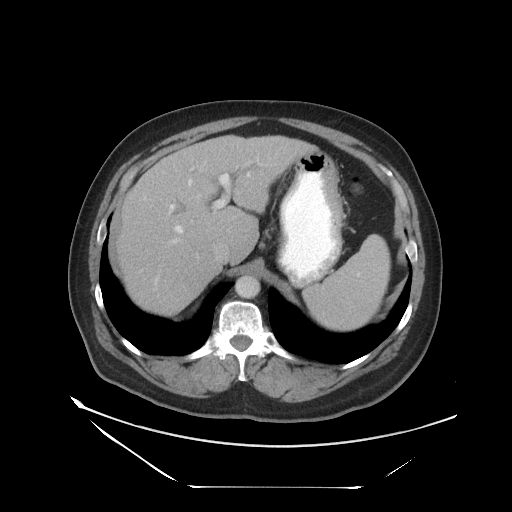

CT | Image size 512x512

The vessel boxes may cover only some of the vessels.
Hepatic vessel — region(173, 223, 183, 234); region(225, 173, 227, 177); region(191, 221, 192, 222); region(170, 205, 174, 209); region(168, 237, 181, 243); region(189, 179, 191, 184).